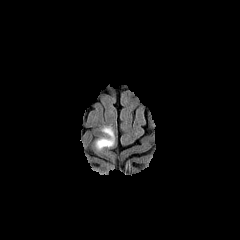
FLAIR magnetic resonance.
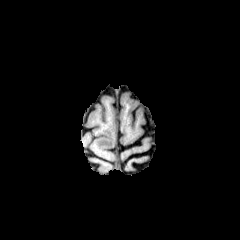
T1-weighted MRI of the same slice.
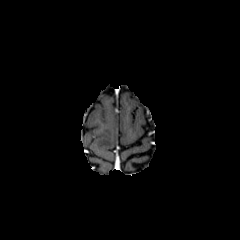
Post-contrast T1-weighted MR.
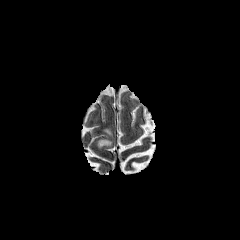
T2-weighted magnetic resonance.
The edema is bounded by left=96, top=128, right=114, bottom=148.